Image size 240x240; Head
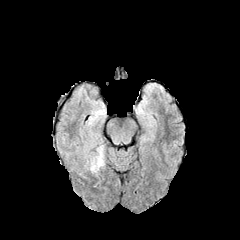
FLAIR MR.
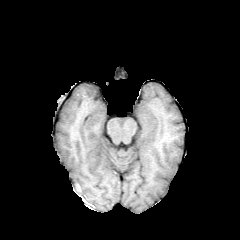
Same slice, T1-weighted MRI.
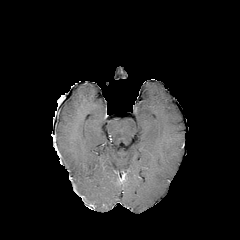
Post-contrast T1-weighted MR.
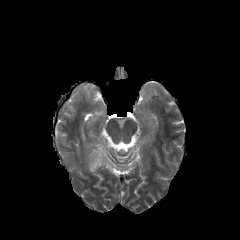
T2-weighted magnetic resonance of the same slice.
- edema: {"x1": 84, "y1": 142, "x2": 105, "y2": 174}